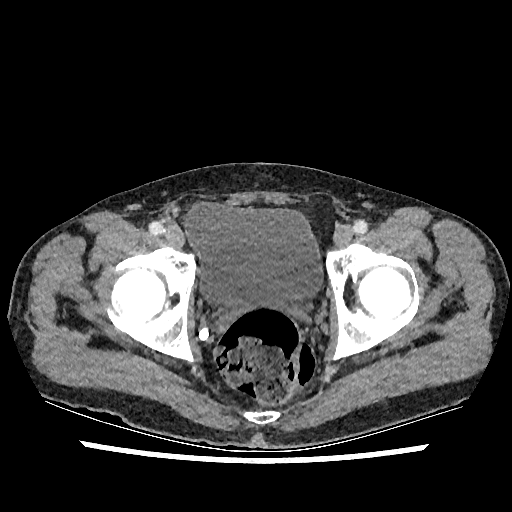
Pelvis | CT scan slice
Urinary bladder at bbox(185, 202, 323, 328).